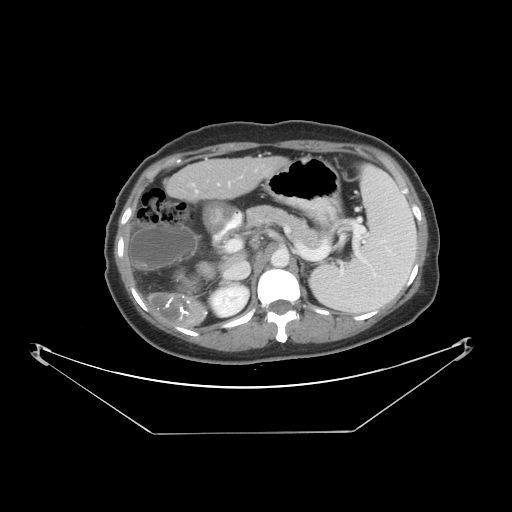 Computed tomography, Liver

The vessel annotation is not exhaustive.
Segmented structures:
* liver tumor: l=150, t=292, r=194, b=321
* hepatic vessel: l=230, t=176, r=243, b=182; l=228, t=241, r=239, b=249